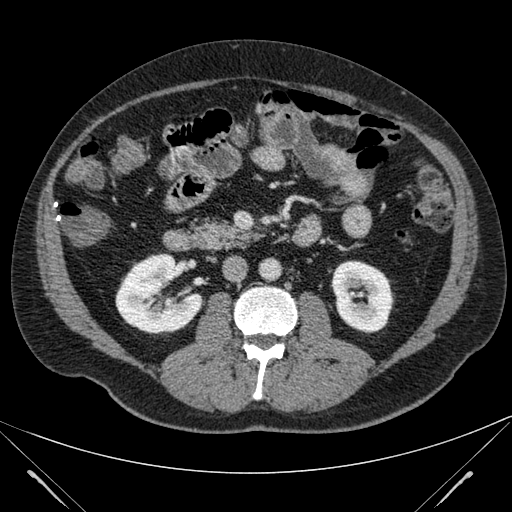

Computed tomography | 512x512 px

2 kidney regions appear at left=116, top=255, right=201, bottom=332; left=333, top=262, right=391, bottom=331.